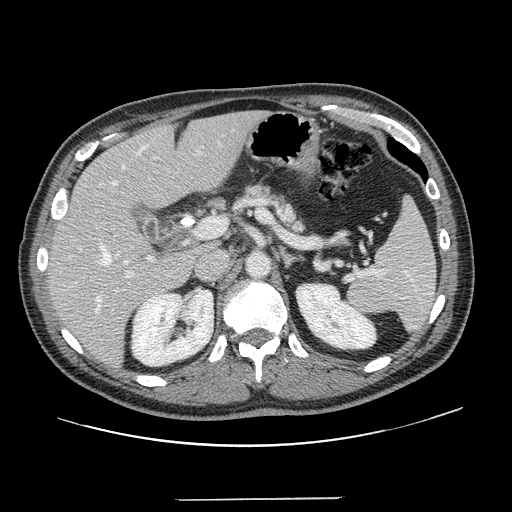 CT
The pancreas is at region(232, 181, 307, 235).